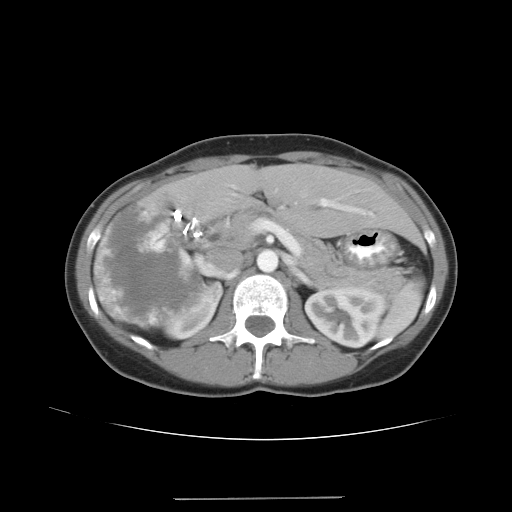

CT. 512x512.

• pancreas: box(213, 208, 407, 299)